FLAIR MR image.
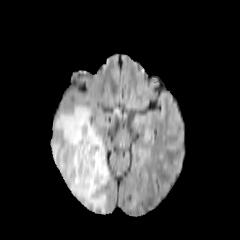
T1-weighted MRI.
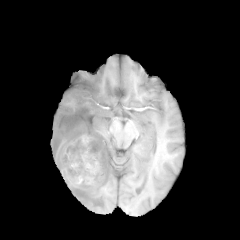
Post-contrast T1-weighted MRI.
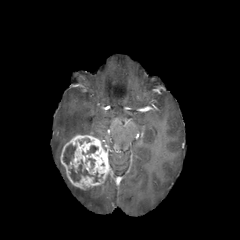
T2-weighted MR image.
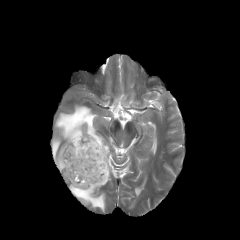
Head.
{
  "edema": [
    "(51,104,109,211)"
  ],
  "enhancing_tumor": [
    "(60,133,109,189)"
  ],
  "non-enhancing_tumor_core": [
    "(62,144,75,165)",
    "(88,145,97,153)",
    "(68,164,102,182)"
  ]
}